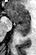 Medial temporal lobe. MRI slice. The anterior hippocampus lies within box(7, 7, 30, 26). The posterior hippocampus is at box(16, 27, 30, 36).